CT slice | Liver | 512x512 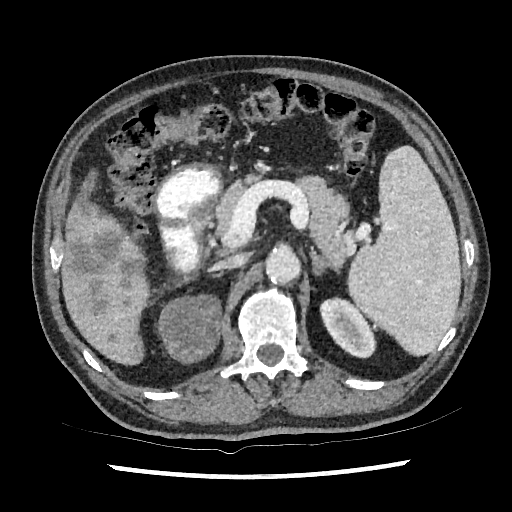
3 liver regions appear at (left=66, top=206, right=121, bottom=245), (left=62, top=234, right=148, bottom=363), (left=87, top=189, right=95, bottom=205). 4 hepatic lesion regions appear at (left=107, top=333, right=117, bottom=343), (left=74, top=187, right=100, bottom=216), (left=63, top=227, right=142, bottom=317), (left=66, top=221, right=74, bottom=232). The kidney lies within (left=320, top=298, right=374, bottom=357).